Computed tomography 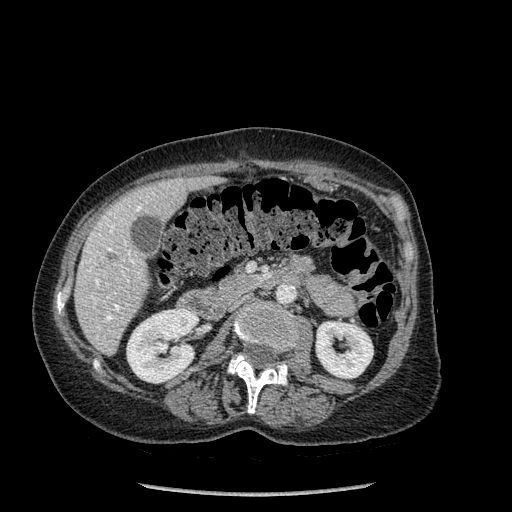

Liver: bounding box l=75, t=176, r=220, b=353.
Bone: bounding box l=56, t=292, r=65, b=313; l=228, t=355, r=287, b=413; l=234, t=301, r=298, b=352.
Focal liver lesion: bounding box l=106, t=253, r=118, b=260.
Kidney: bounding box l=127, t=308, r=198, b=382; l=316, t=322, r=373, b=377.